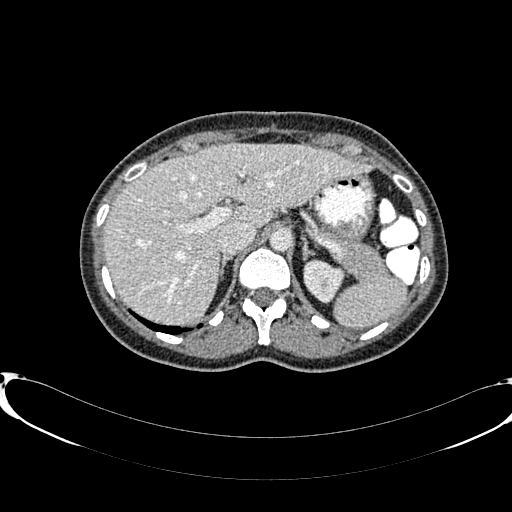 CT slice
The liver lies within l=103, t=144, r=372, b=323. The kidney is at l=305, t=262, r=340, b=300.